240x240
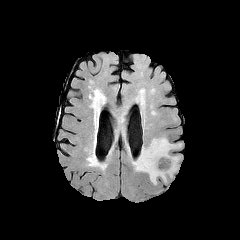
FLAIR magnetic resonance.
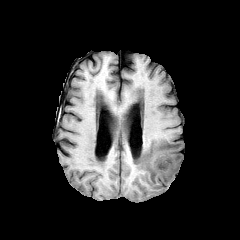
T1-weighted MR image of the same slice.
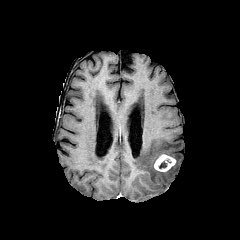
Post-contrast T1-weighted MR image.
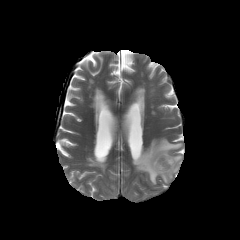
Same slice, T2-weighted MR.
{
  "enhancing_tumor": [
    "[153, 153, 176, 172]"
  ],
  "edema": [
    "[132, 138, 181, 184]"
  ]
}